Slice 85/155 | 240x240
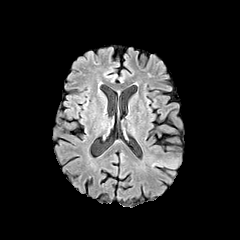
FLAIR MR.
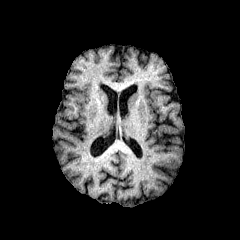
Same slice, T1-weighted MR image.
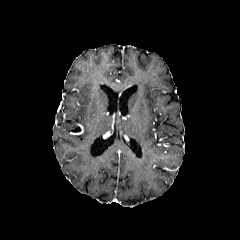
Post-contrast T1-weighted MR image of the same slice.
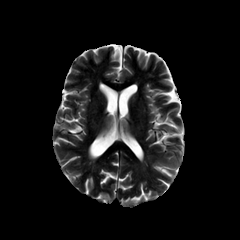
Same slice, T2-weighted MRI.
The edema is located at bbox(147, 155, 180, 175).